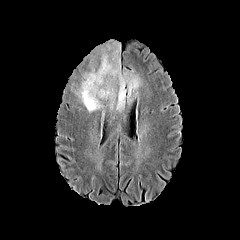
FLAIR MR.
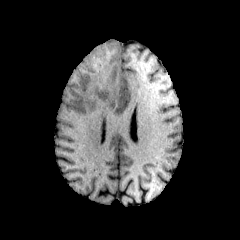
Same slice, T1-weighted MRI.
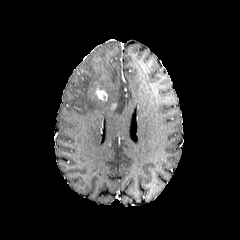
Post-contrast T1-weighted MR.
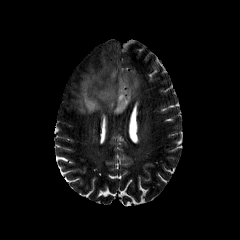
T2-weighted MR.
Brain | Image size 240x240
Edema — 75 52 139 114.
Enhancing tumor — 95 88 107 100.